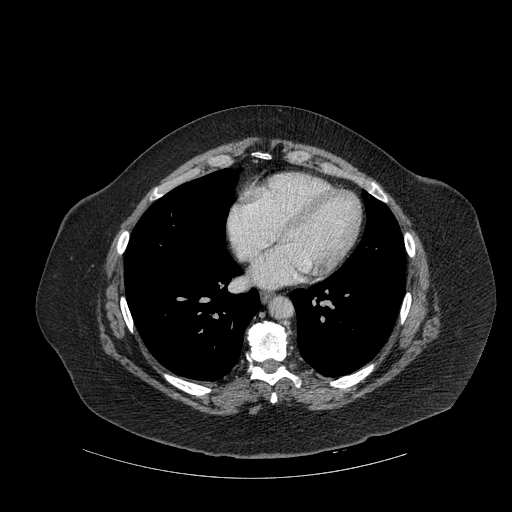

Computed tomography. Chest.

Annotated regions:
- bone: <bbox>117, 231, 128, 253</bbox>, <bbox>400, 293, 410, 322</bbox>, <bbox>405, 233, 414, 256</bbox>, <bbox>330, 365, 373, 388</bbox>, <bbox>247, 321, 286, 361</bbox>, <bbox>255, 153, 269, 158</bbox>, <bbox>120, 298, 132, 331</bbox>, <bbox>250, 365, 300, 386</bbox>, <bbox>165, 375, 210, 395</bbox>
- lung: <bbox>290, 191, 405, 376</bbox>, <bbox>124, 169, 259, 380</bbox>